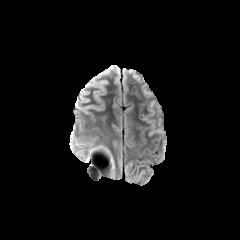
FLAIR magnetic resonance.
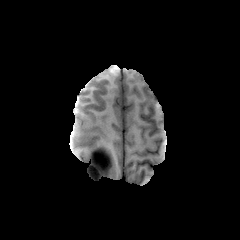
Same slice, T1-weighted MR image.
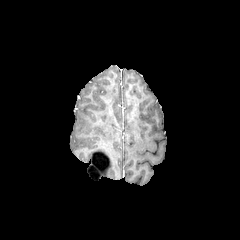
Post-contrast T1-weighted magnetic resonance.
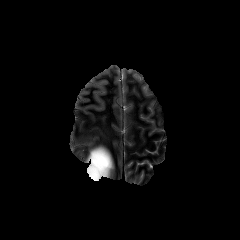
Same slice, T2-weighted MRI.
Head.
edema: 84:146:105:161